Image size 240x240 | Slice 81 of 155
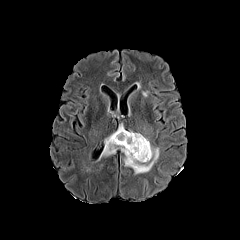
FLAIR MR image.
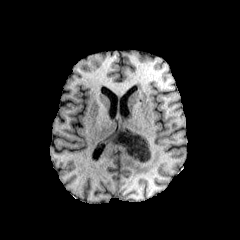
T1-weighted MR image of the same slice.
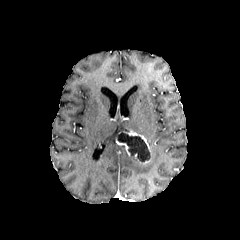
Post-contrast T1-weighted MR image of the same slice.
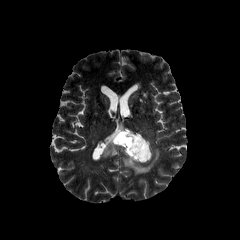
Same slice, T2-weighted MRI.
The edema lies within box(99, 122, 160, 173). The non-enhancing tumor core is at box(113, 131, 151, 162). The enhancing tumor is bounded by box(125, 131, 150, 151).